Abdomen; 512x512; Image width 500 mm; Slice 63 of 114; CT

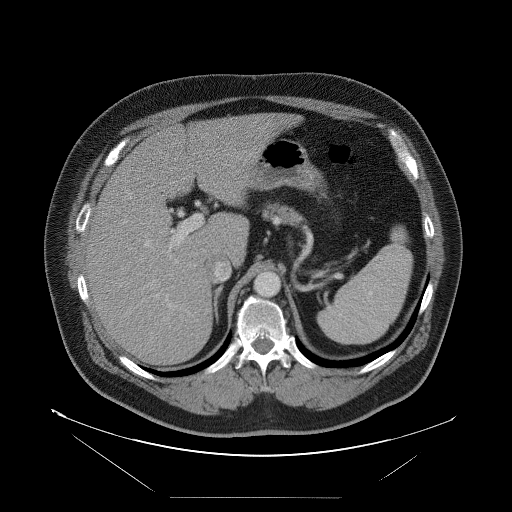 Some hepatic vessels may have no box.
hepatic_vessel:
  - bbox=[154, 294, 158, 297]
  - bbox=[166, 295, 168, 300]
  - bbox=[125, 220, 127, 222]
  - bbox=[148, 279, 157, 284]
  - bbox=[145, 240, 150, 246]
  - bbox=[119, 284, 121, 286]
  - bbox=[168, 303, 173, 308]
  - bbox=[142, 258, 143, 260]